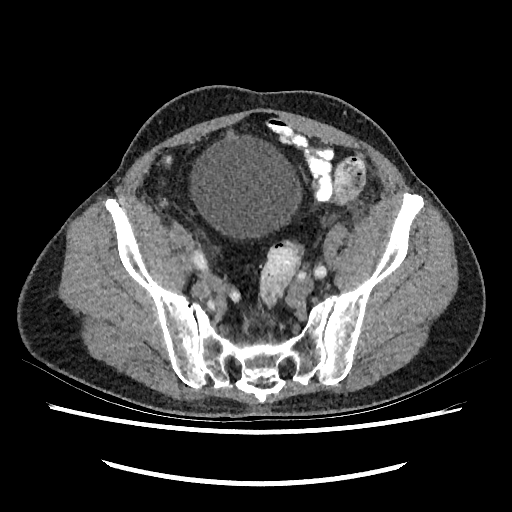
512x512 px; Computed tomography
The urinary bladder appears at bbox=[190, 131, 301, 238].